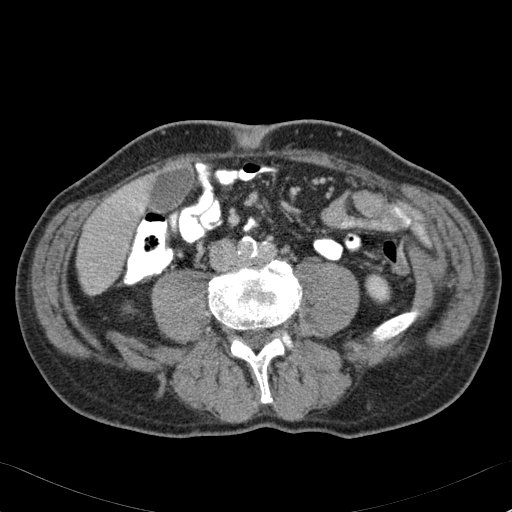 CT image

Kidney — left=367, top=275, right=388, bottom=300.
Liver — left=78, top=176, right=148, bottom=293.